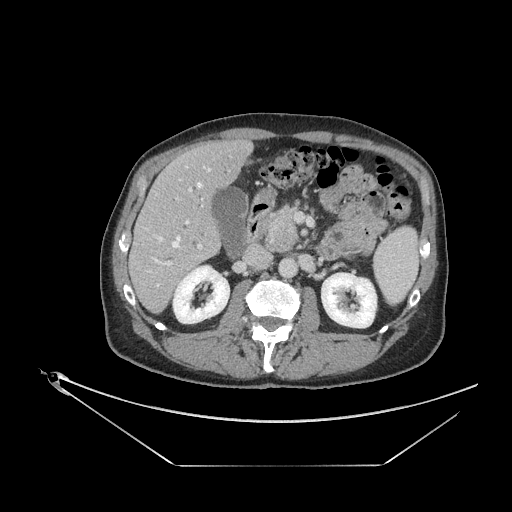

Abdomen, CT
pancreas: rect(263, 205, 300, 251) | pancreatic tumor: rect(274, 221, 297, 246)